Image width 314 mm; Slice 75/95; Computed tomography

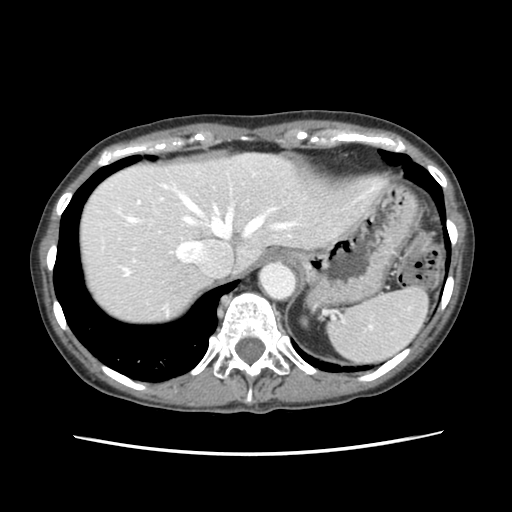
The spleen is located at bbox(326, 288, 428, 364).